Computed tomography, 512x512

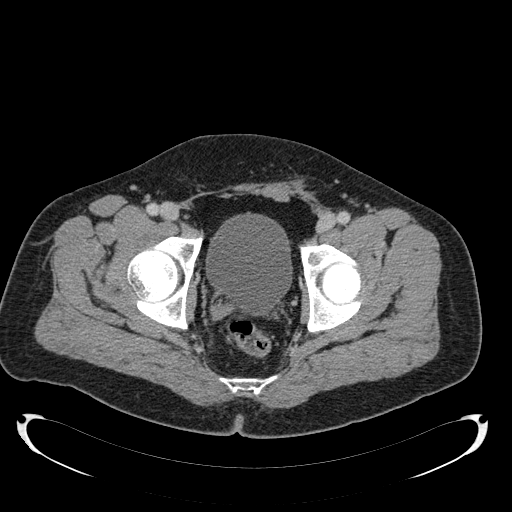 Urinary bladder at left=205, top=213, right=292, bottom=316.